CT slice. 512x512. Slice 41 of 76.
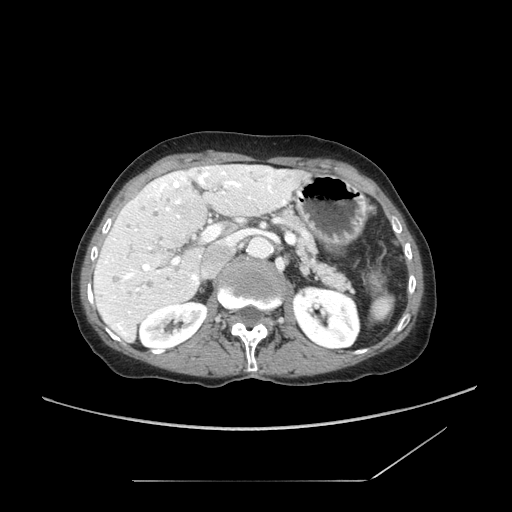

{"pancreas": ["rect(281, 210, 351, 291)"]}